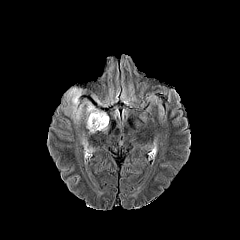
FLAIR MRI.
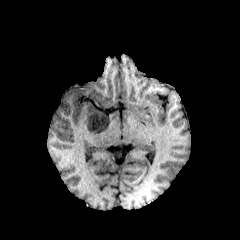
T1-weighted magnetic resonance of the same slice.
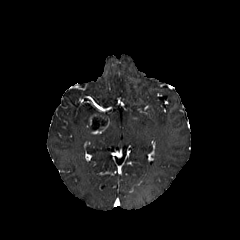
Same slice, post-contrast T1-weighted magnetic resonance.
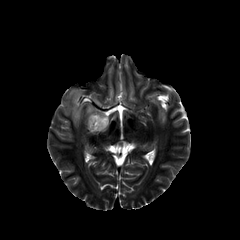
T2-weighted MR.
3 edema regions are located at box=[86, 141, 94, 153]; box=[63, 89, 97, 127]; box=[101, 87, 120, 107]. The enhancing tumor appears at box=[90, 118, 109, 134]. The non-enhancing tumor core is at box=[88, 112, 108, 132].